CT scan slice, Slice index 209 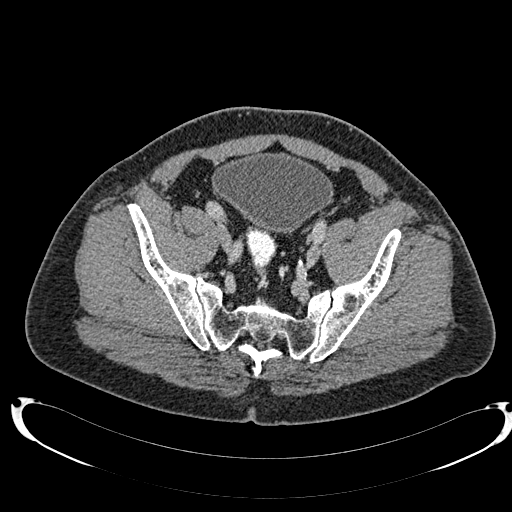
The urinary bladder is bounded by 213,152,331,233.